Head; Field of view 240 mm wide, 1.00 mm slice spacing; Slice index 63
FLAIR MR.
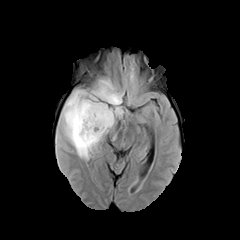
T1-weighted MR.
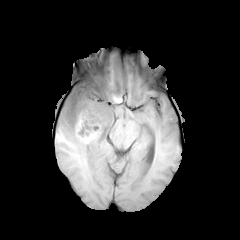
Post-contrast T1-weighted MR.
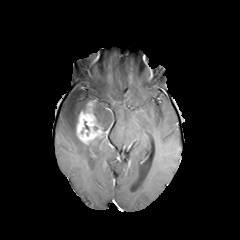
T2-weighted magnetic resonance.
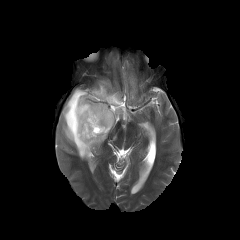
The edema is at [x1=55, y1=79, x2=125, y2=160]. The enhancing tumor lies within [x1=76, y1=102, x2=106, y2=144].